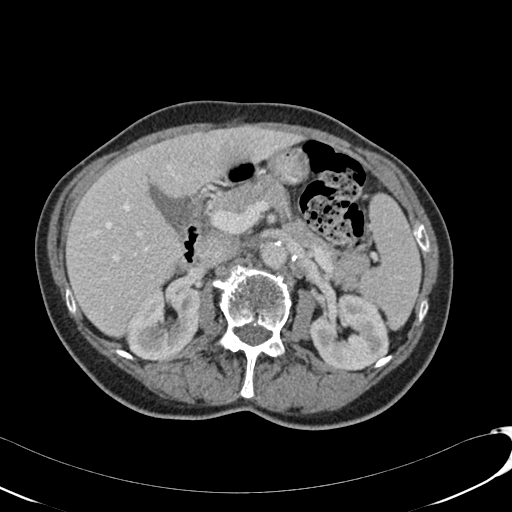

Computed tomography.
2 liver lesion regions appear at <bbox>217, 146, 247, 168</bbox>, <bbox>98, 303, 107, 312</bbox>. 2 kidney regions are located at <bbox>126, 287, 199, 361</bbox>, <bbox>310, 295, 388, 369</bbox>. The liver appears at <bbox>67, 127, 303, 335</bbox>.